FLAIR MR image.
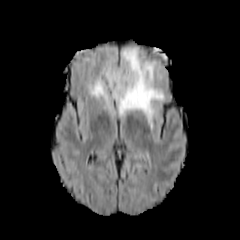
T1-weighted MRI.
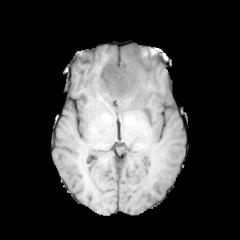
Post-contrast T1-weighted magnetic resonance.
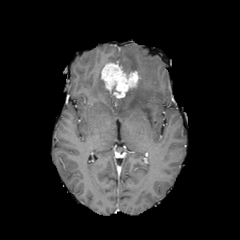
T2-weighted MR.
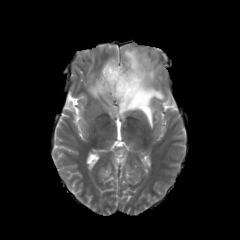
Head. Image size 240x240.
Non-enhancing tumor core: rect(119, 89, 131, 103).
Enhancing tumor: rect(101, 62, 140, 98).
Edema: rect(112, 49, 164, 128); rect(88, 75, 108, 97).